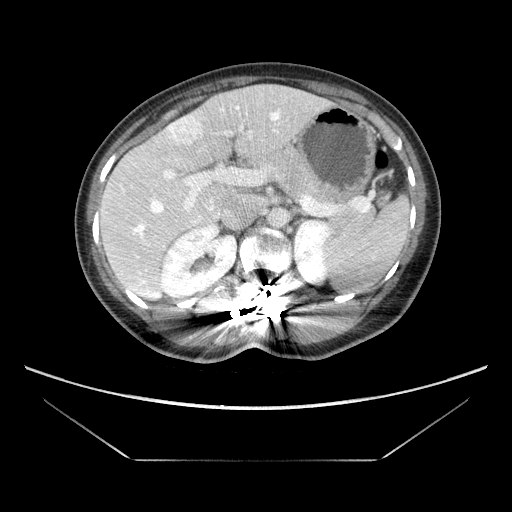
Liver. CT.

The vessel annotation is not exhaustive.
hepatic vessel: l=182, t=166, r=274, b=213; l=163, t=169, r=174, b=178; l=151, t=200, r=162, b=212; l=191, t=216, r=200, b=223 | liver tumor: l=166, t=115, r=201, b=143